MR. Slice 11 of 36.
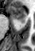

<segmentation>
  <anterior_hippocampus>x1=8, y1=6, x2=25, y2=20</anterior_hippocampus>
  <posterior_hippocampus>x1=20, y1=21, x2=24, y2=22</posterior_hippocampus>
</segmentation>